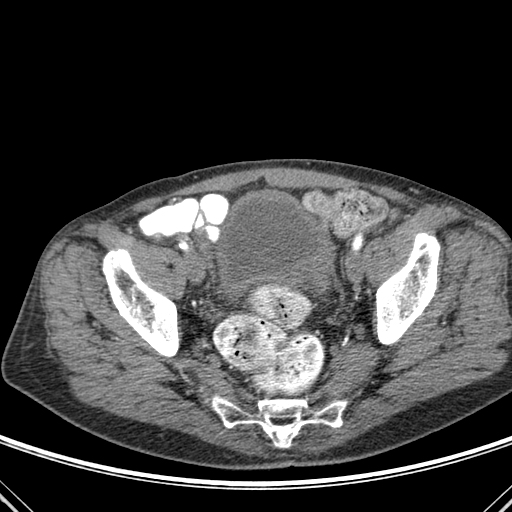
Lower abdomen; CT slice
urinary_bladder:
  - 207:196:341:302
bone:
  - 103:249:178:356
  - 376:233:440:344
  - 212:395:346:447